Field of view 321x321 mm, CT scan slice, Slice 18 of 83, Image size 512x512
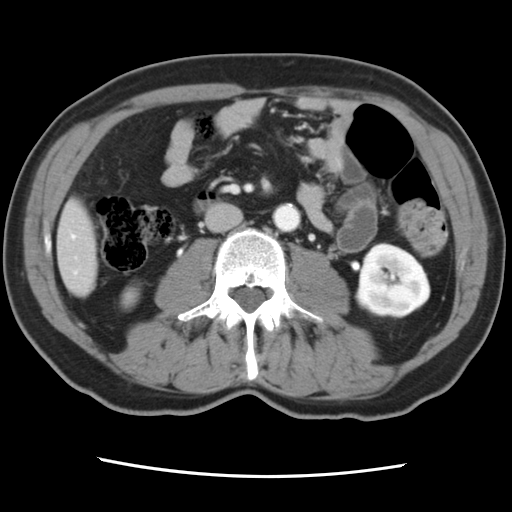
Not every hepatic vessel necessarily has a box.
<segmentation>
  <hepatic_vessel>(72,235,75,238), (74,271,76,273)</hepatic_vessel>
</segmentation>